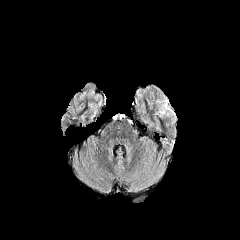
FLAIR MR.
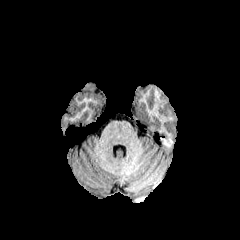
T1-weighted magnetic resonance of the same slice.
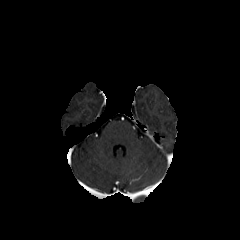
Post-contrast T1-weighted MR image.
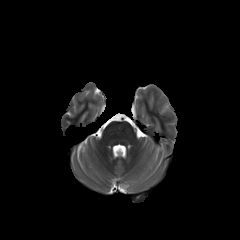
T2-weighted magnetic resonance.
Image size 240x240. Brain.
Segmented structures:
* edema: [154, 89, 176, 124]